240x240, Slice 93/155
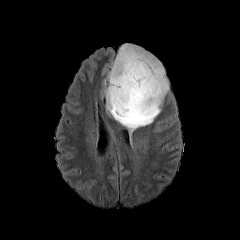
FLAIR MR.
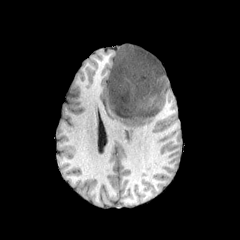
T1-weighted MR.
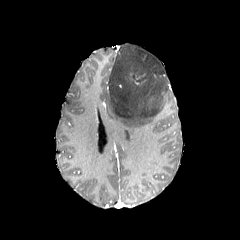
Post-contrast T1-weighted MR image.
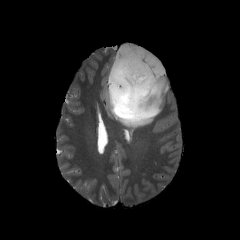
T2-weighted magnetic resonance.
2 edema regions are located at x1=107 y1=45 x2=169 y2=134, x1=101 y1=76 x2=107 y2=101. The enhancing tumor lies within x1=129 y1=73 x2=147 y2=86.